CT scan slice. 512x512 px. Image width 368 mm. 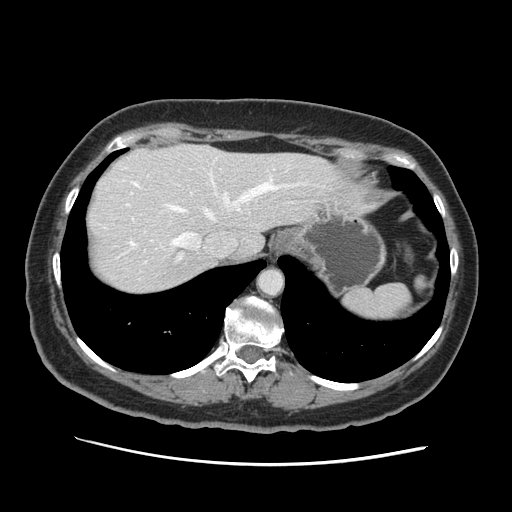

spleen: x1=343, y1=275, x2=430, y2=321